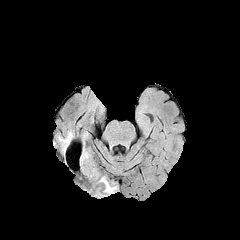
FLAIR MRI.
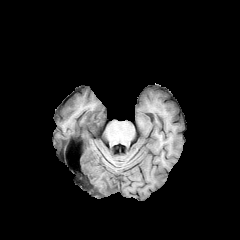
T1-weighted MR.
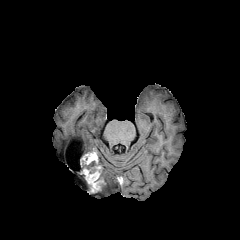
Post-contrast T1-weighted MRI.
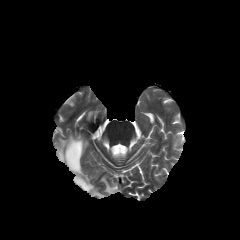
T2-weighted magnetic resonance of the same slice.
Head.
* non-enhancing tumor core: [84, 175, 99, 192], [80, 153, 101, 175]
* enhancing tumor: [83, 170, 98, 179]
* edema: [98, 172, 117, 193]